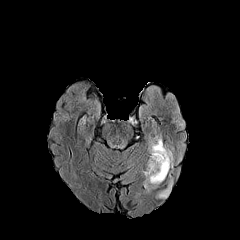
FLAIR magnetic resonance.
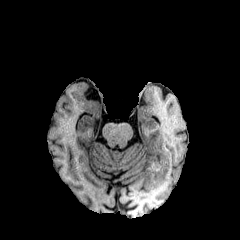
T1-weighted MR.
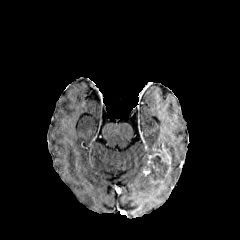
Post-contrast T1-weighted magnetic resonance of the same slice.
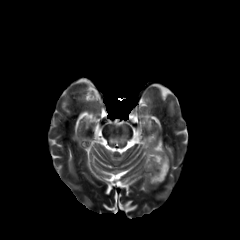
Same slice, T2-weighted MR.
Brain | 240x240 px
Edema = [x1=143, y1=178, x2=160, y2=189], [x1=147, y1=134, x2=162, y2=155].
Non-enhancing tumor core = [x1=149, y1=155, x2=167, y2=180].
Enhancing tumor = [x1=143, y1=143, x2=172, y2=180].